CT image. Abdomen. Image width 382 mm. Slice index 483.

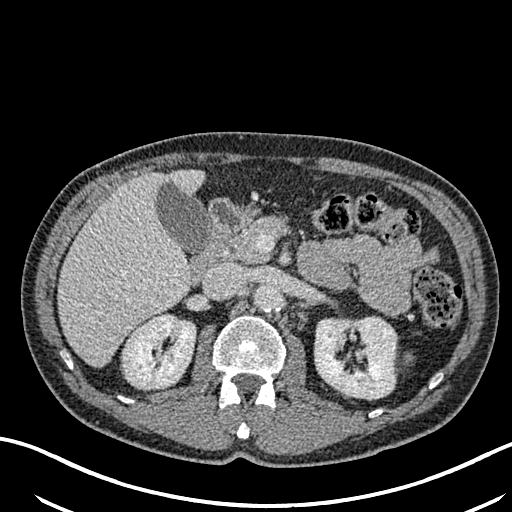
<segmentation>
  <liver><box>57,170,203,367</box></liver>
  <kidney><box>315,318,395,397</box>, <box>123,315,195,388</box></kidney>
</segmentation>